Slice 50/155, Head
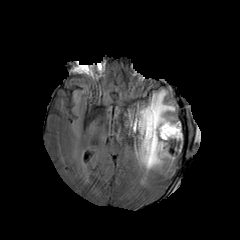
FLAIR MR.
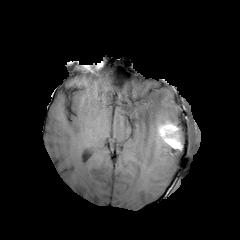
T1-weighted MR image of the same slice.
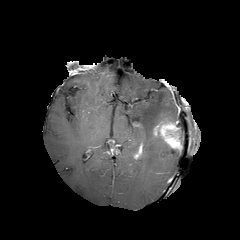
Post-contrast T1-weighted MR.
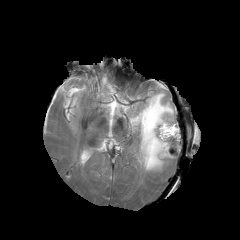
Same slice, T2-weighted MR.
Edema — bbox=[176, 123, 182, 150]; bbox=[129, 89, 177, 171].
Enhancing tumor — bbox=[154, 122, 179, 147].